Slice 54/155, Image size 240x240
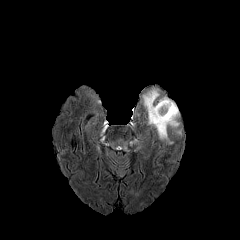
FLAIR MR image.
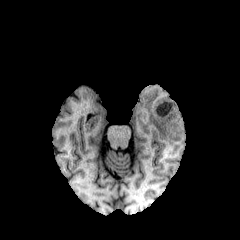
T1-weighted MR.
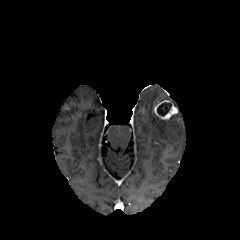
Same slice, post-contrast T1-weighted MR.
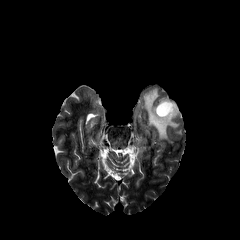
T2-weighted MR image.
Non-enhancing tumor core = box(156, 101, 172, 116).
Edema = box(142, 88, 179, 144).
Enhancing tumor = box(153, 100, 177, 120).